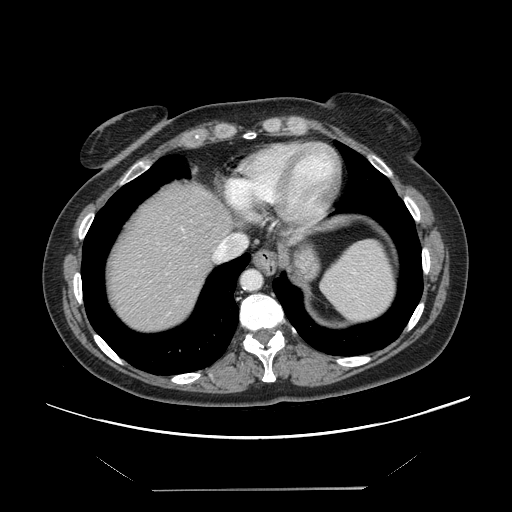
CT slice | 512x512 px

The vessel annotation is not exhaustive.
The hepatic vessel is located at box(213, 233, 244, 260).